Slice 378/841; 512x512; CT 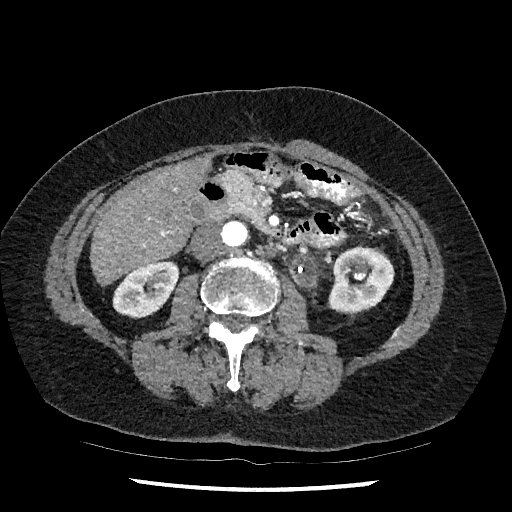

• kidney: (329,247,393,312), (113,262,178,317)
• liver: (91,156,209,285)